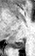
MR
Posterior hippocampus: x1=10 y1=40 x2=23 y2=49.